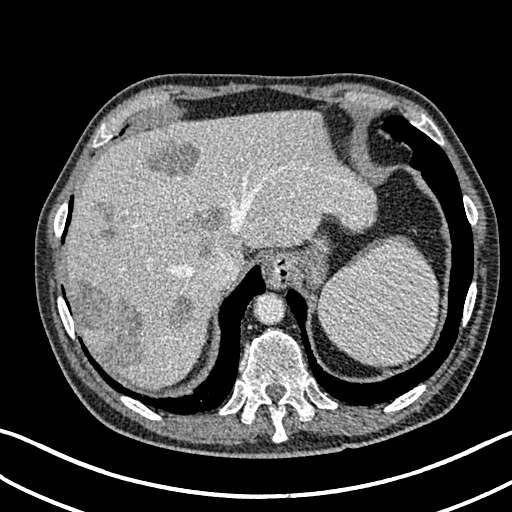 Abdomen; Computed tomography
focal_liver_lesion:
  - x1=99 y1=203 x2=123 y2=238
  - x1=168 y1=295 x2=195 y2=330
  - x1=146 y1=143 x2=199 y2=177
  - x1=179 y1=206 x2=225 y2=232
  - x1=72 y1=281 x2=143 y2=366
  - x1=201 y1=245 x2=210 y2=256
liver:
  - x1=78 y1=326 x2=107 y2=359
  - x1=65 y1=112 x2=376 y2=386